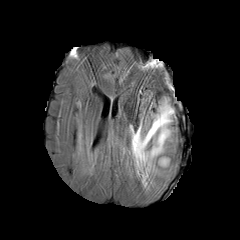
FLAIR MRI.
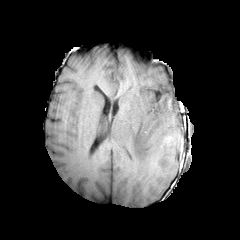
T1-weighted MR image.
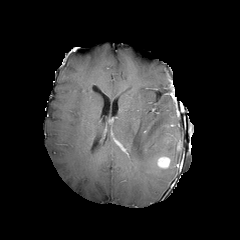
Post-contrast T1-weighted MR image of the same slice.
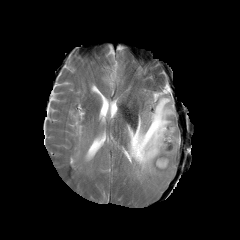
T2-weighted MR.
Head
Edema at 126, 96, 175, 185.
Enhancing tumor at 158, 157, 169, 167.